CT image, Slice index 84

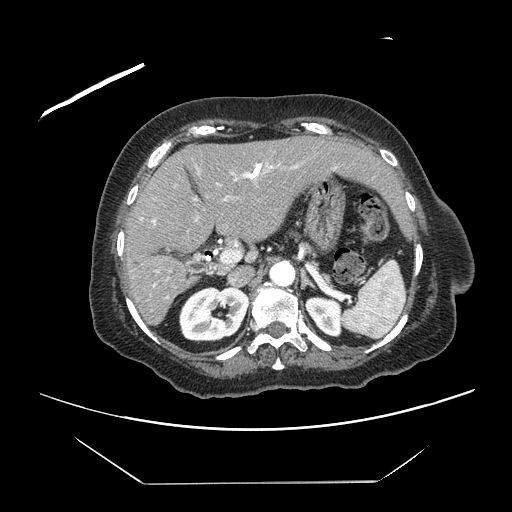 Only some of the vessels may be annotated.
hepatic_vessel:
  - region(152, 220, 155, 221)
  - region(221, 250, 240, 263)
  - region(243, 173, 248, 176)